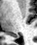 Medial temporal lobe | Magnetic resonance | 37x45 px
The posterior hippocampus is bounded by 15:36:18:37.